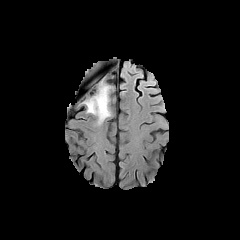
FLAIR magnetic resonance.
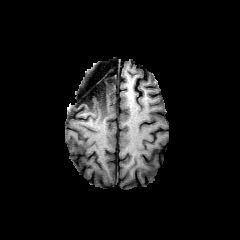
Same slice, T1-weighted MR.
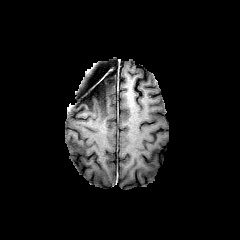
Post-contrast T1-weighted MR image.
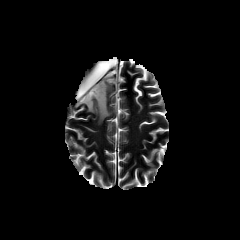
T2-weighted magnetic resonance.
Image size 240x240; Head
Edema: bounding box region(82, 85, 111, 124).
Non-enhancing tumor core: bounding box region(82, 82, 107, 105).